CT scan slice; Abdomen

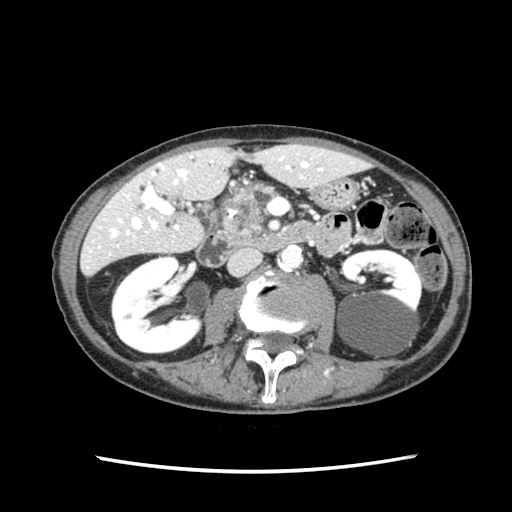 The pancreas is located at (x1=225, y1=183, x2=276, y2=236). The pancreatic tumor is bounded by (x1=233, y1=201, x2=254, y2=231).